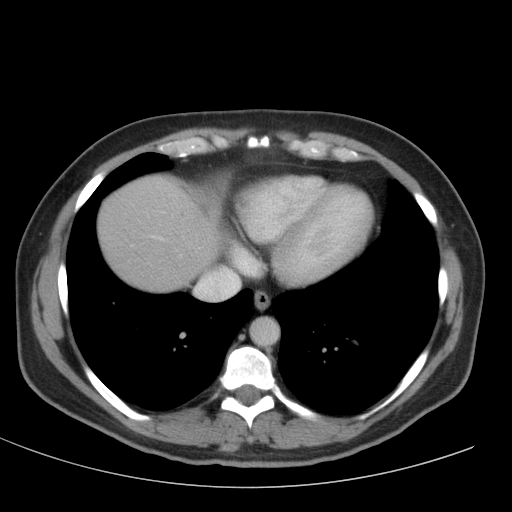

CT. The liver is at l=99, t=176, r=220, b=290.